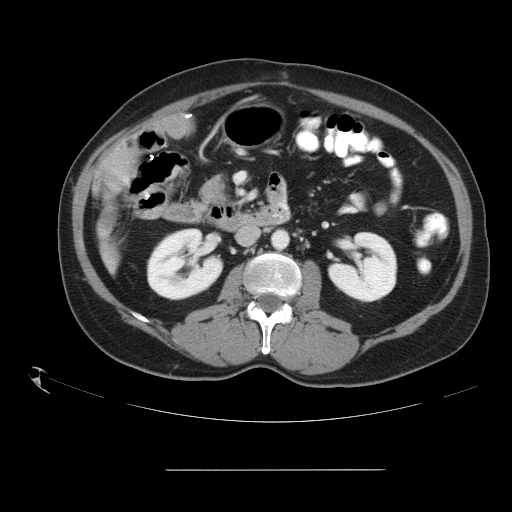
CT image
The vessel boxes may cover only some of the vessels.
Segmented structures:
* liver tumor: bbox=[108, 250, 113, 265]